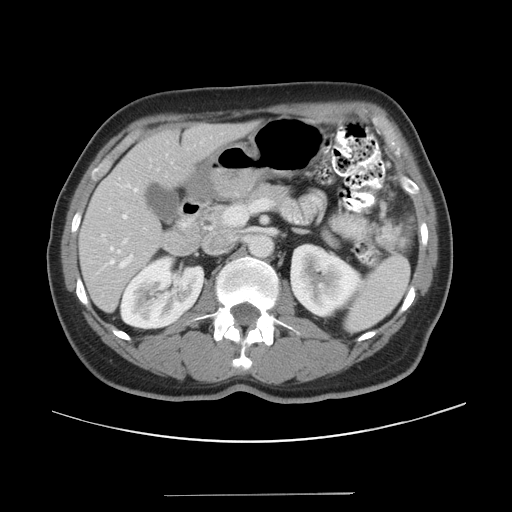

Image size 512x512, CT
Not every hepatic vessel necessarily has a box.
Hepatic vessel = rect(118, 183, 130, 187); rect(117, 250, 119, 252); rect(123, 239, 126, 243); rect(102, 235, 104, 239); rect(134, 189, 137, 191); rect(110, 260, 113, 263); rect(123, 215, 126, 217); rect(150, 159, 151, 161); rect(110, 247, 112, 249); rect(119, 255, 132, 267).